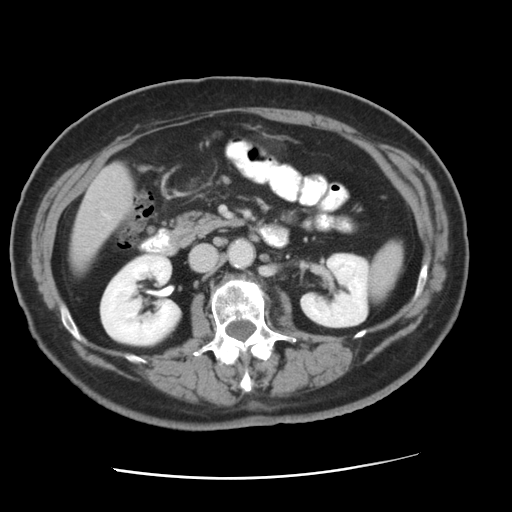 Computed tomography; Liver
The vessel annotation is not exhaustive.
hepatic_vessel:
  - box=[102, 213, 110, 218]